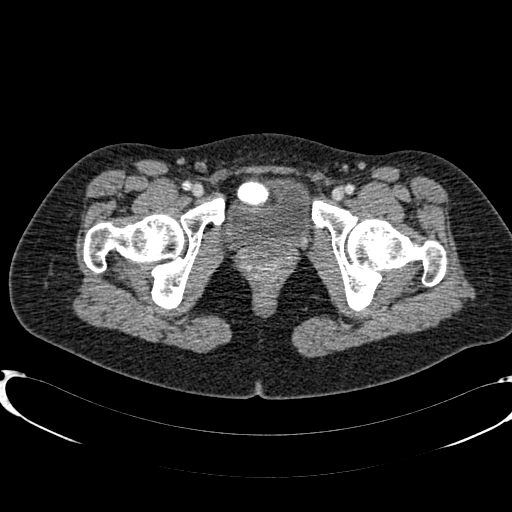
CT image.
urinary_bladder:
  - <bbox>225, 176, 314, 251</bbox>